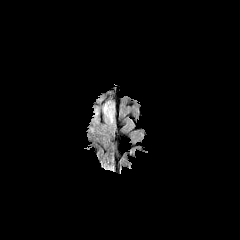
FLAIR MRI.
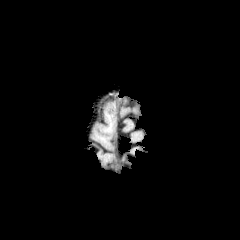
T1-weighted MR.
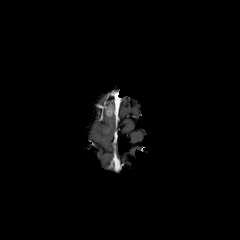
Post-contrast T1-weighted magnetic resonance of the same slice.
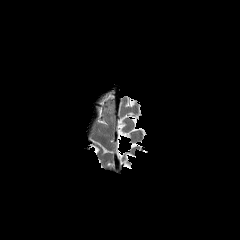
Same slice, T2-weighted magnetic resonance.
240x240 px. Brain.
The enhancing tumor is bounded by x1=105 y1=104 x2=115 y2=117.